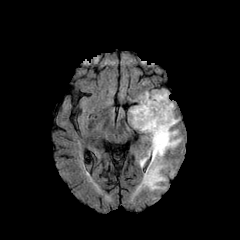
FLAIR magnetic resonance.
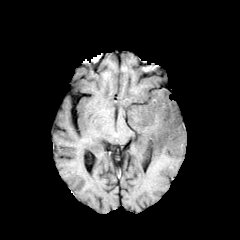
T1-weighted MRI.
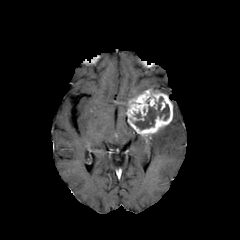
Post-contrast T1-weighted MR image of the same slice.
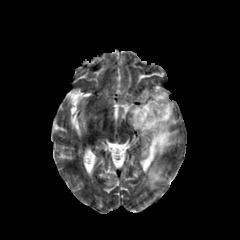
Same slice, T2-weighted MR image.
Brain, 240x240
2 non-enhancing tumor core regions are bounded by l=159, t=104, r=169, b=119; l=134, t=107, r=157, b=129. The edema appears at l=139, t=115, r=181, b=188. The enhancing tumor appears at l=126, t=89, r=173, b=138.